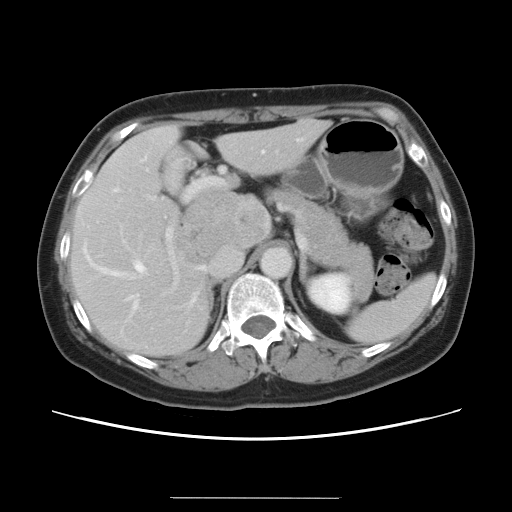 Computed tomography; Liver

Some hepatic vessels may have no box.
Liver tumor: bounding box (175,190,265,264).
Most prominent 15 of 16 hepatic vessel regions: bounding box (190,293,196,304), (184,189,192,200), (296,139,302,141), (166,228,171,239), (192,182,198,187), (114,189,117,191), (82,247,121,276), (149,197,155,199), (122,240,123,242), (130,276,133,278), (135,262,143,273), (141,158,145,161), (127,295,137,309), (199,266,205,270), (203,178,222,183).